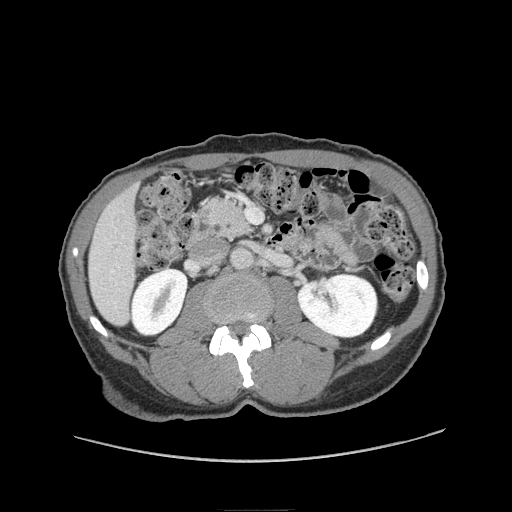
CT image.
<segmentation>
  <pancreas>bbox(205, 199, 252, 238)</pancreas>
</segmentation>